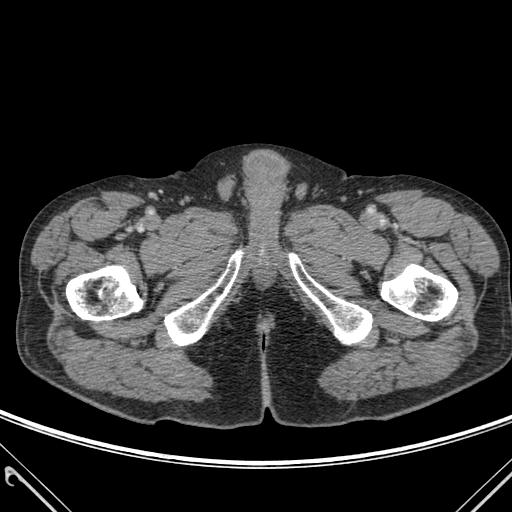 CT image
4 bone regions are bounded by left=381, top=264, right=457, bottom=320; left=164, top=251, right=242, bottom=345; left=289, top=253, right=372, bottom=343; left=66, top=266, right=142, bottom=320.